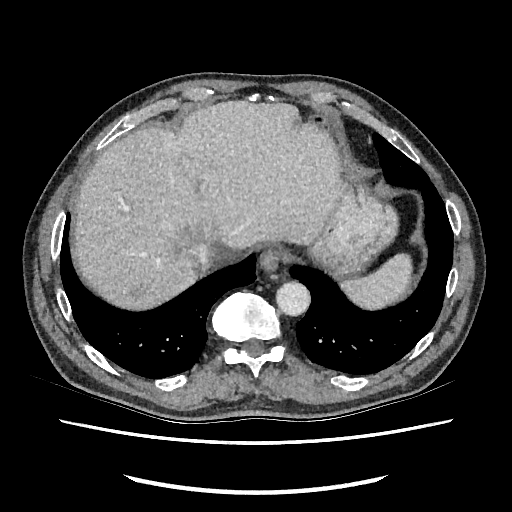
CT slice. 512x512. The liver is bounded by l=75, t=101, r=336, b=306. 3 hepatic lesion regions are bounded by l=195, t=179, r=200, b=192; l=175, t=227, r=200, b=256; l=129, t=286, r=140, b=296.